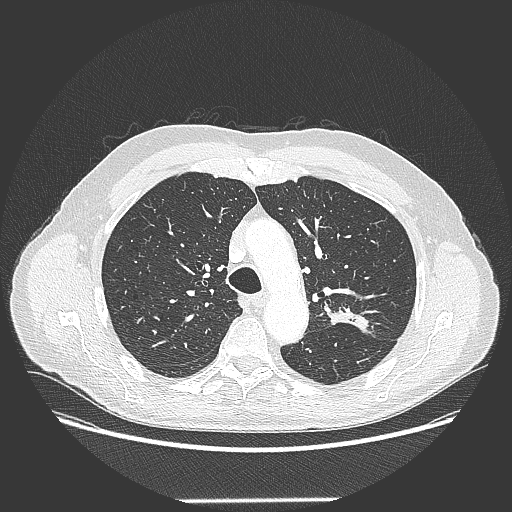 Thorax | 512x512 px | CT slice
Lung tumor at left=327, top=308, right=370, bottom=333.